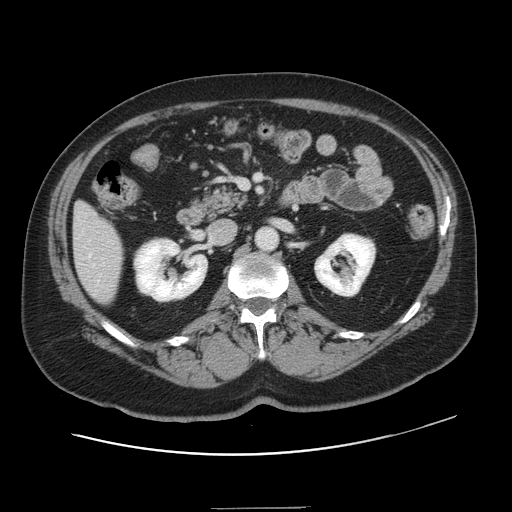

CT scan slice
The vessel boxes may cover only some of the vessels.
Hepatic vessel at l=89, t=254, r=90, b=256; l=93, t=264, r=94, b=266.